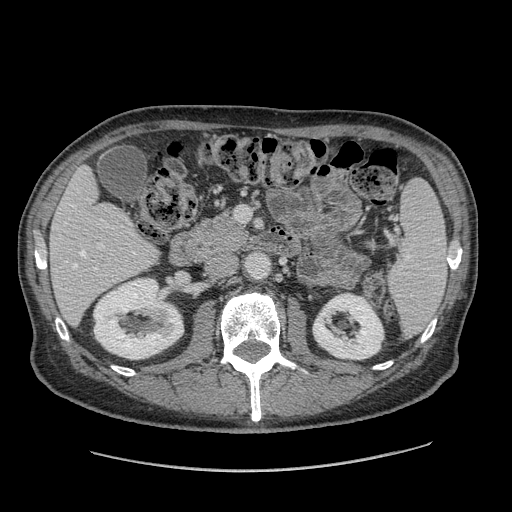
Computed tomography.
The pancreas appears at [x1=198, y1=211, x2=246, y2=248].